Slice 75 of 155, Brain
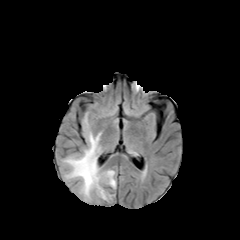
FLAIR MR image.
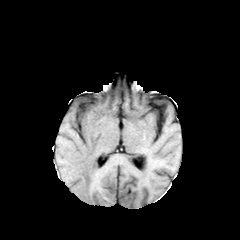
Same slice, T1-weighted MRI.
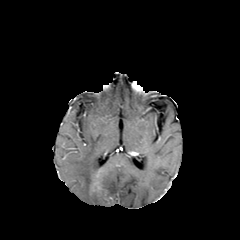
Same slice, post-contrast T1-weighted magnetic resonance.
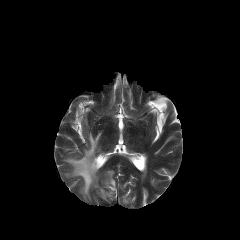
T2-weighted MRI of the same slice.
edema: 63:132:116:200